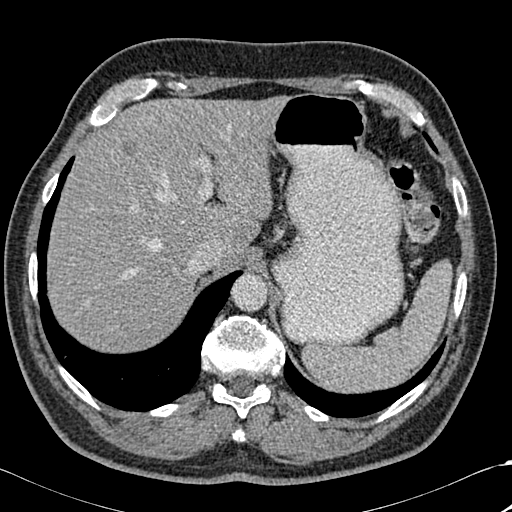
CT image

liver:
  - l=47, t=97, r=281, b=352
  - l=219, t=258, r=236, b=264
bone:
  - l=233, t=430, r=244, b=440
  - l=454, t=273, r=466, b=315
  - l=42, t=175, r=57, b=202
  - l=305, t=406, r=327, b=420
  - l=28, t=254, r=36, b=296
  - l=90, t=79, r=156, b=125
  - l=201, t=316, r=284, b=417
  - l=453, t=179, r=466, b=215
  - l=60, t=368, r=97, b=407
  - l=151, t=404, r=177, b=416
  - l=357, t=81, r=424, b=124
  - l=378, t=383, r=425, b=420
focal_liver_lesion:
  - l=121, t=140, r=138, b=154
lung:
  - l=284, t=340, r=445, b=417
  - l=431, t=206, r=439, b=216
  - l=37, t=156, r=242, b=411
  - l=422, t=132, r=437, b=152